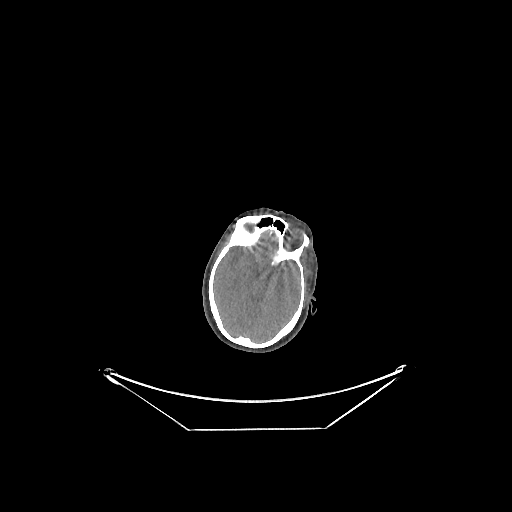
CT image. Image size 512x512. Brain. Brain at bbox(213, 230, 301, 343).